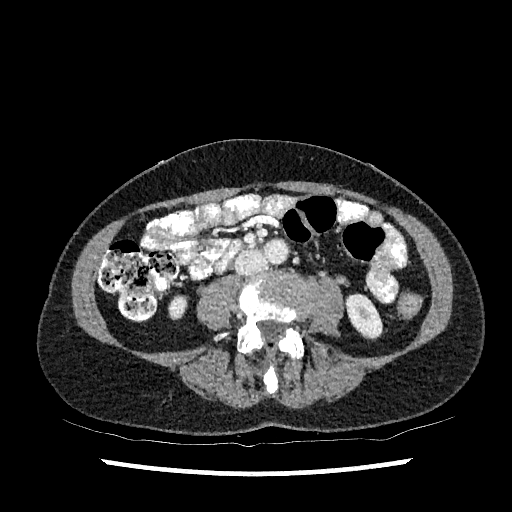

CT image

{
  "kidney": [
    "(x1=170, y1=298, x2=185, y2=316)",
    "(x1=346, y1=295, x2=381, y2=337)"
  ]
}